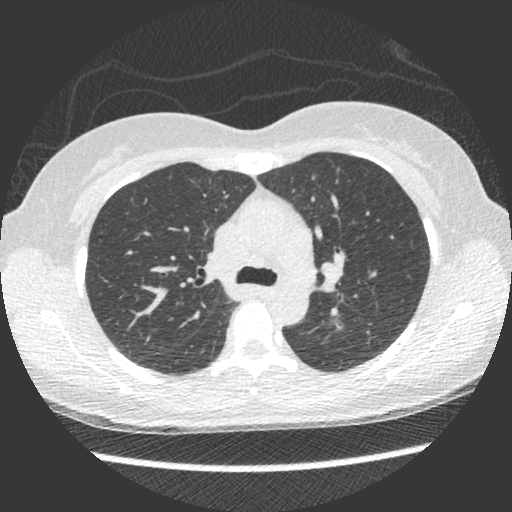

Lung | CT scan slice
The lung tumor lies within left=328, top=307, right=346, bottom=333.